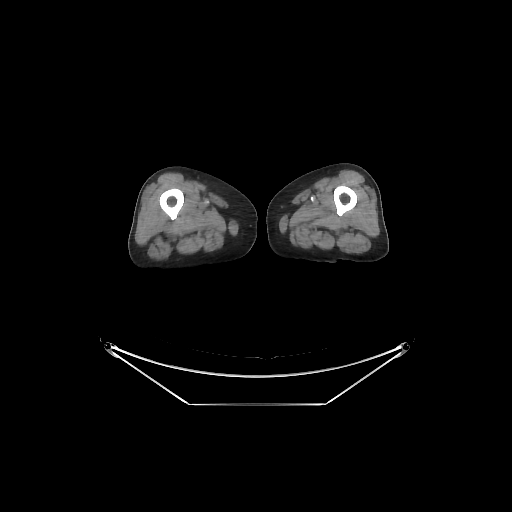 CT slice
bone: x1=159 y1=188 x2=183 y2=219, x1=334 y1=185 x2=356 y2=215